MRI slice; Slice 90 of 122; Cardiac
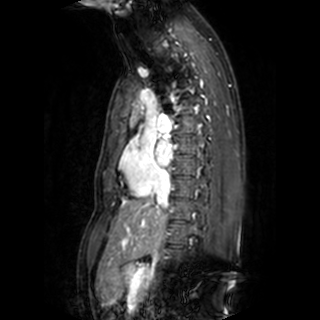
{
  "left_atrium": [
    "155,140,172,165"
  ]
}